Image width 434 mm. Chest. CT. 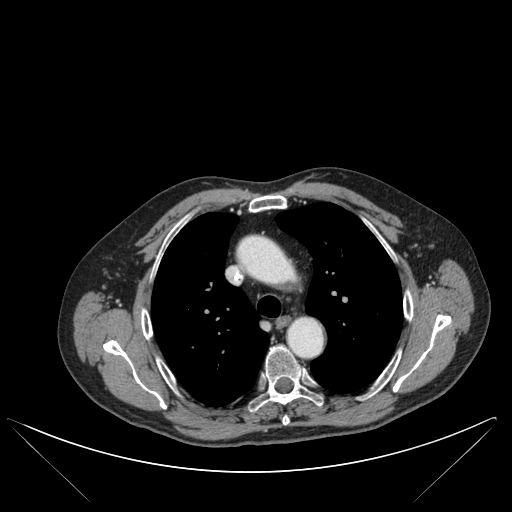 lung:
  - [151,212,280,406]
  - [275,202,402,392]
bone:
  - [156,359,175,387]
  - [256,346,321,408]
  - [379,235,389,252]
  - [155,231,171,268]
  - [103,340,166,408]
  - [371,351,400,394]
  - [249,195,286,212]
  - [141,309,152,338]
  - [393,315,451,391]
  - [403,291,413,319]